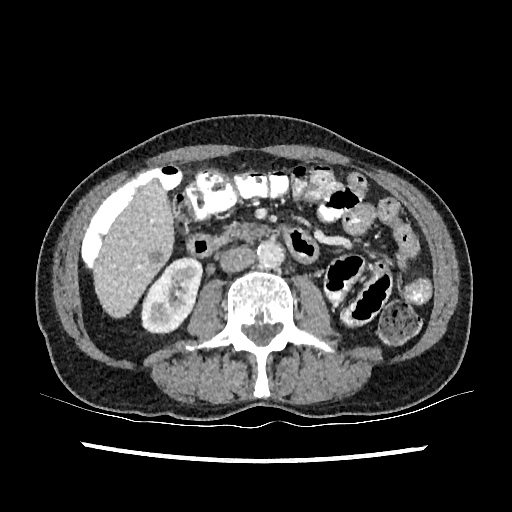

Computed tomography; Liver
<segmentation>
  <kidney>box(142, 259, 201, 332)</kidney>
  <liver>box(94, 177, 172, 316)</liver>
  <focal_liver_lesion>box(149, 250, 163, 263)</focal_liver_lesion>
</segmentation>